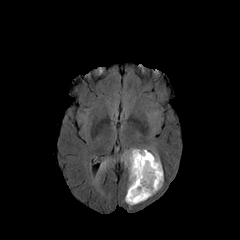
FLAIR MR image.
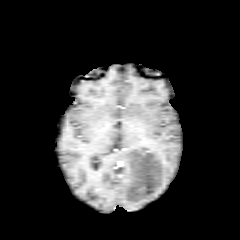
T1-weighted MR of the same slice.
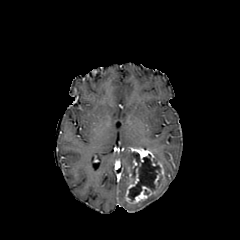
Post-contrast T1-weighted MRI.
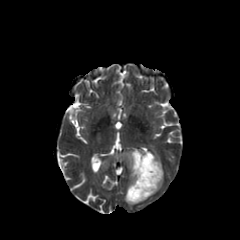
T2-weighted MR image.
Brain.
2 non-enhancing tumor core regions are located at 126 152 139 184, 128 154 159 200. 2 enhancing tumor regions are bounded by 126 148 156 202, 154 162 163 188. 4 edema regions are located at 99 160 108 170, 148 177 163 197, 140 147 160 161, 121 148 133 164.